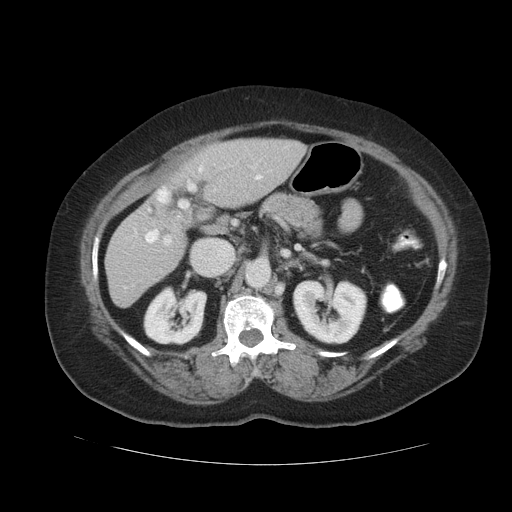

Computed tomography, 512x512 px

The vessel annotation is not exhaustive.
Hepatic vessel: [x1=256, y1=175, x2=260, y2=178], [x1=146, y1=230, x2=157, y2=242], [x1=164, y1=235, x2=170, y2=245], [x1=198, y1=166, x2=202, y2=172], [x1=179, y1=202, x2=187, y2=207], [x1=159, y1=191, x2=166, y2=200], [x1=189, y1=185, x2=194, y2=188].